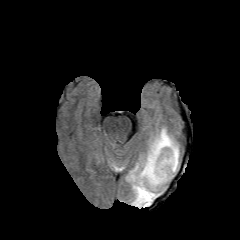
FLAIR MR image.
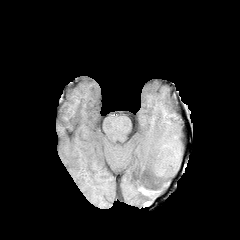
T1-weighted MR.
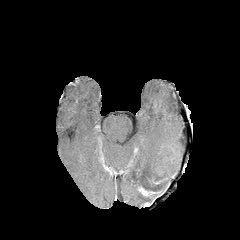
Post-contrast T1-weighted MRI.
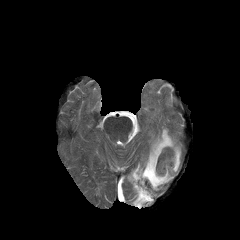
T2-weighted MR.
Head.
Edema: region(127, 126, 180, 207).
Non-enhancing tumor core: region(138, 187, 155, 199).